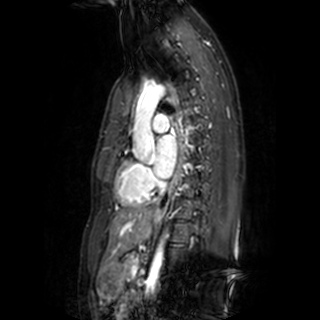
MR image | Heart
The left atrium is bounded by l=154, t=135, r=176, b=178.